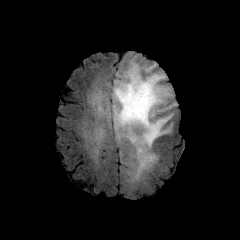
FLAIR MRI.
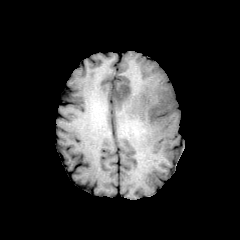
T1-weighted magnetic resonance.
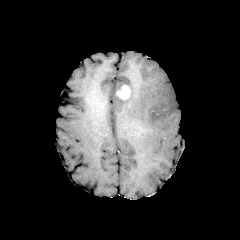
Same slice, post-contrast T1-weighted MR.
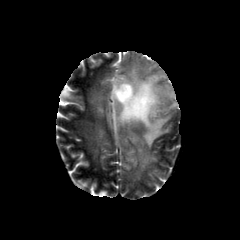
Same slice, T2-weighted MR image.
240x240 px
{
  "enhancing_tumor": [
    "[116, 84, 130, 99]"
  ],
  "edema": [
    "[96, 60, 175, 173]"
  ],
  "non-enhancing_tumor_core": [
    "[121, 121, 146, 137]",
    "[117, 66, 143, 95]"
  ]
}